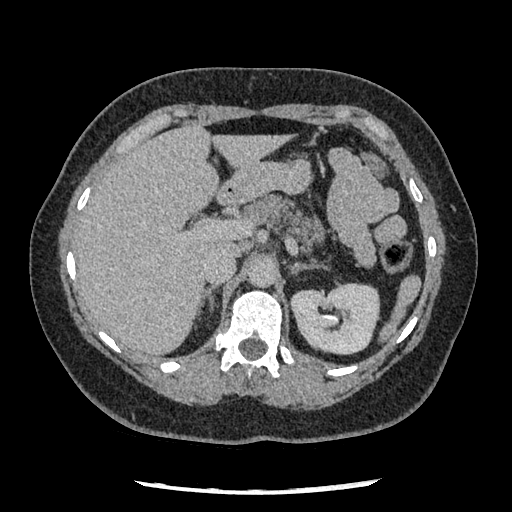
CT, 512x512 px

{
  "pancreas": [
    {"x1": 247, "y1": 195, "x2": 314, "y2": 249}
  ]
}